Slice 54 of 155. 240x240 px.
FLAIR magnetic resonance.
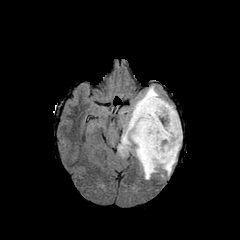
T1-weighted magnetic resonance.
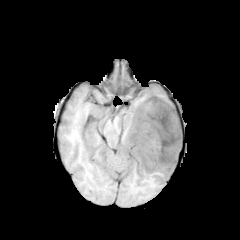
Post-contrast T1-weighted MR image.
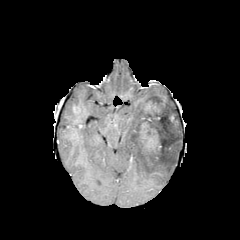
T2-weighted magnetic resonance.
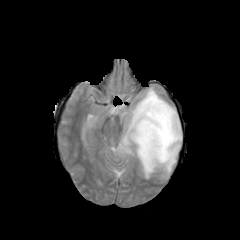
Non-enhancing tumor core at [139, 95, 179, 158].
Enhancing tumor at [140, 122, 161, 150], [145, 102, 156, 110].
Edema at [118, 86, 182, 179].